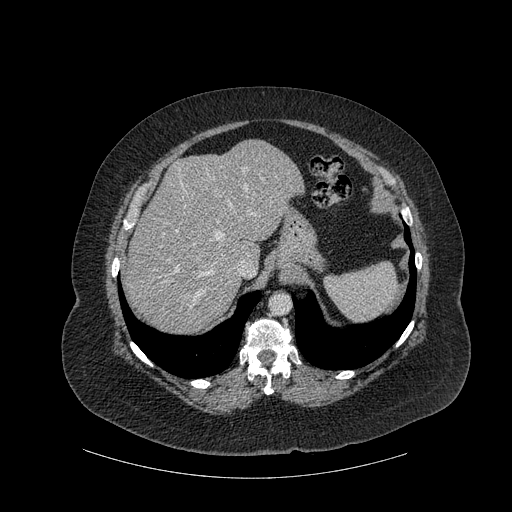 CT slice.

liver: box(127, 139, 304, 334) | lung: box(293, 225, 416, 369); box(118, 285, 260, 378) | bone: box(112, 258, 119, 276); box(240, 319, 300, 394); box(191, 379, 209, 388); box(396, 321, 413, 346); box(130, 342, 152, 365); box(402, 208, 412, 222); box(336, 371, 353, 379); box(415, 253, 421, 268)